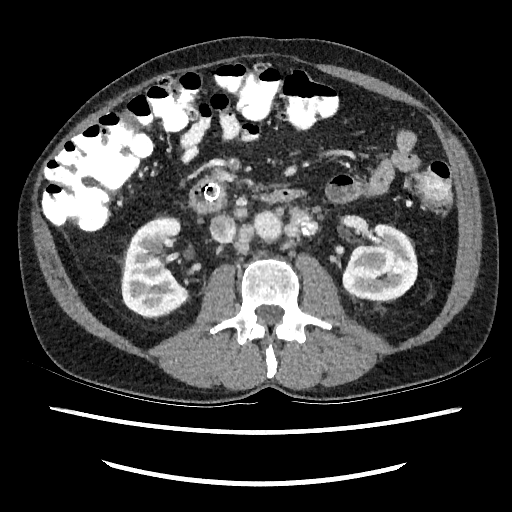
Abdomen | CT slice | 512x512 px

kidney:
  - rect(343, 225, 416, 299)
  - rect(122, 219, 188, 315)